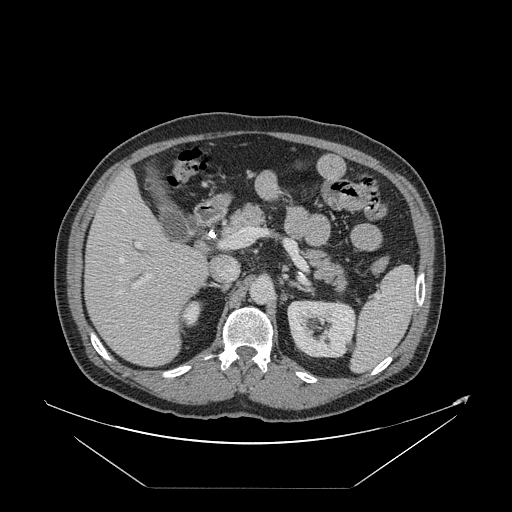
CT slice | Abdomen
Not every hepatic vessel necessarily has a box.
Segmented structures:
• hepatic vessel: <box>136,244,140,247</box>, <box>119,277,121,280</box>, <box>122,210,123,211</box>, <box>222,233,236,247</box>, <box>120,259,124,262</box>, <box>133,274,149,287</box>